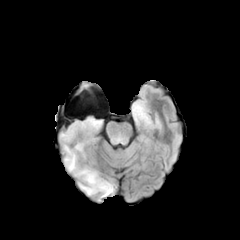
FLAIR MR.
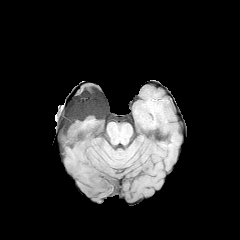
T1-weighted magnetic resonance.
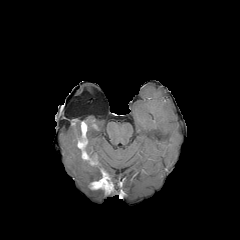
Same slice, post-contrast T1-weighted MRI.
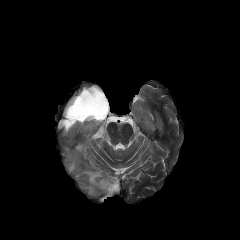
T2-weighted MR.
Brain
Edema: bounding box bbox(64, 144, 108, 197); bbox(132, 103, 144, 118); bbox(72, 116, 102, 129); bbox(62, 124, 79, 142).
Non-enhancing tumor core: bounding box bbox(74, 120, 83, 146); bbox(90, 173, 104, 182); bbox(84, 124, 97, 151).
Enhancing tumor: bounding box bbox(78, 121, 87, 158); bbox(90, 174, 113, 193).